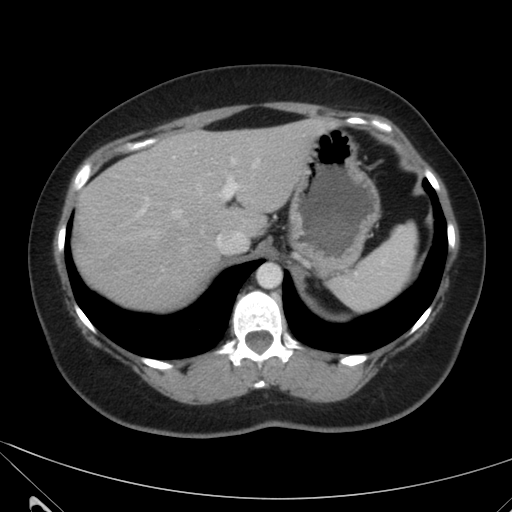 512x512; CT; Abdomen

{"liver": ["x1=74, y1=118, x2=338, y2=309"]}